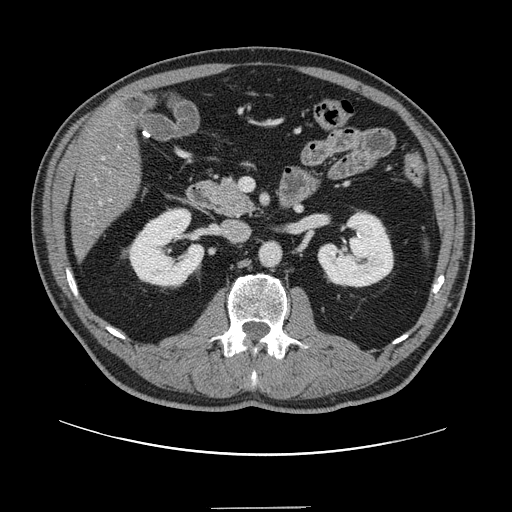
CT slice.
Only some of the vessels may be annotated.
<segmentation>
  <hepatic_vessel>x1=100, y1=202, x2=101, y2=203</hepatic_vessel>
</segmentation>